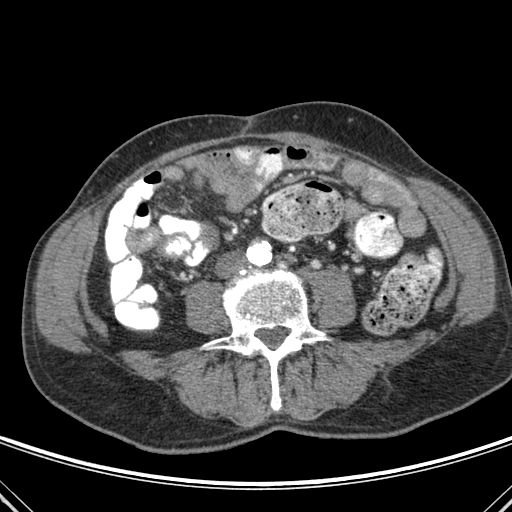
CT

The bone is located at box=[204, 270, 328, 410].